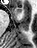

Hippocampus; Magnetic resonance
Anterior hippocampus at x1=15 y1=8 x2=21 y2=12.